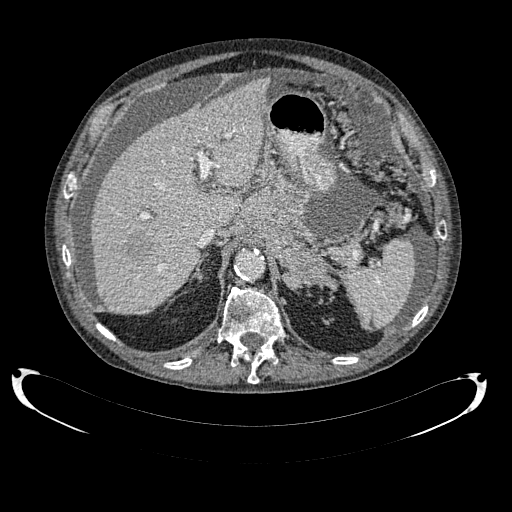

Computed tomography

Focal liver lesion: x1=123 y1=234 x2=151 y2=261.
Liver: x1=91 y1=77 x2=270 y2=314.